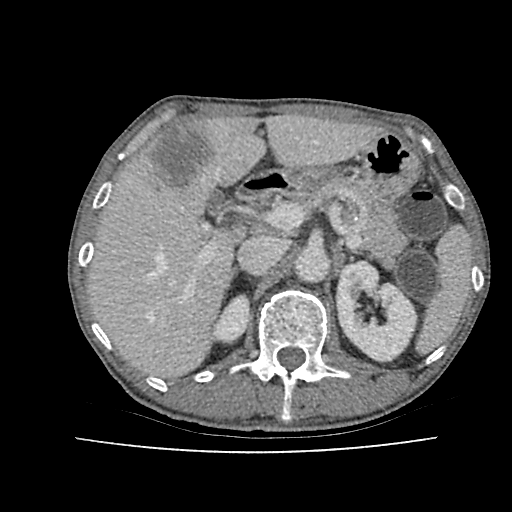 Image size 512x512; CT slice
Kidney — box(337, 262, 415, 360); box(215, 297, 248, 339).
Liver — box(90, 116, 379, 376).
Focal liver lesion — box(148, 123, 215, 191).